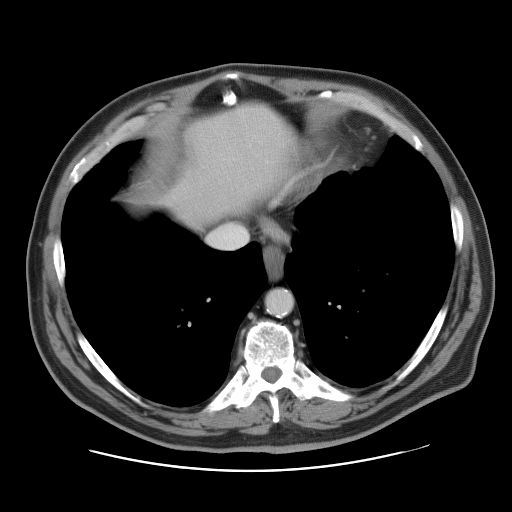 Computed tomography. Abdomen.

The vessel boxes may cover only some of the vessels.
hepatic_vessel:
  - (208, 226, 249, 248)